512x512 px | Slice index 94 | Lower abdomen | CT image | Field of view 380 mm wide, 0.70 mm slice spacing 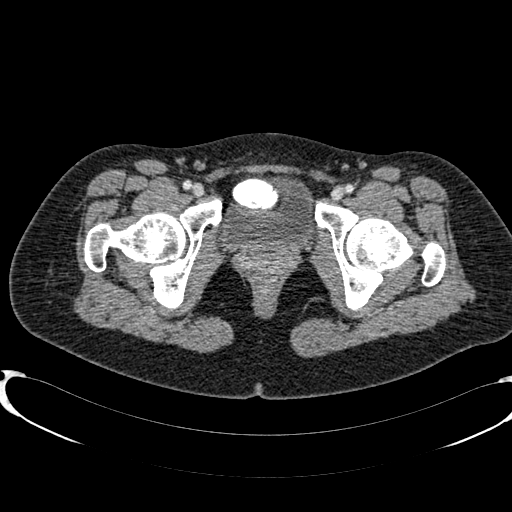
The urinary bladder is bounded by [217,182,320,253].